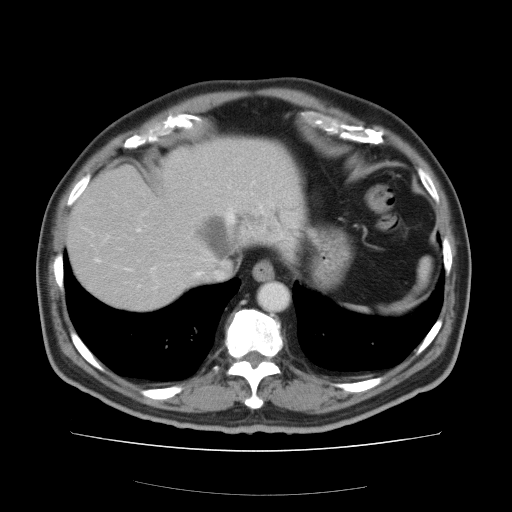

CT
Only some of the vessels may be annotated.
Findings:
* hepatic vessel: 137,285,138,286; 192,270,202,278; 124,267,129,270; 95,258,98,261; 225,205,234,224